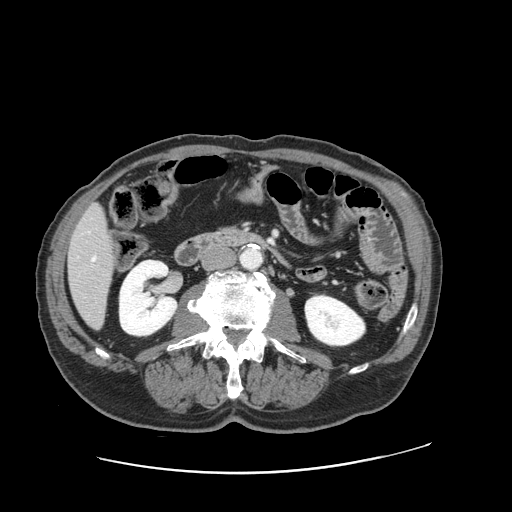
CT slice, 512x512 px
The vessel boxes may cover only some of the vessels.
Segmented structures:
- hepatic vessel: (92, 257, 95, 260)